CT.

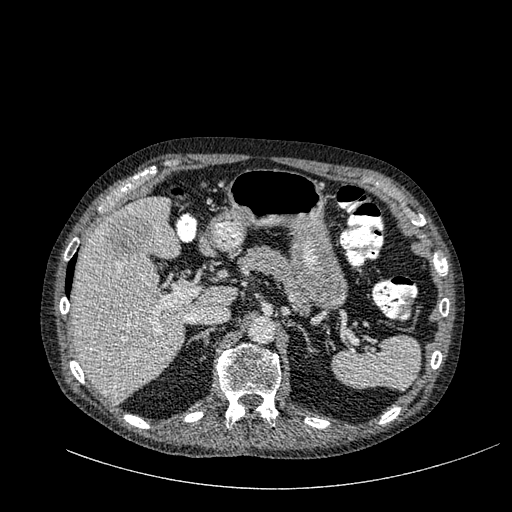
The liver lesion is at x1=104, y1=212, x2=152, y2=261. 2 liver regions are located at x1=70, y1=199, x2=235, y2=402; x1=198, y1=237, x2=211, y2=253.